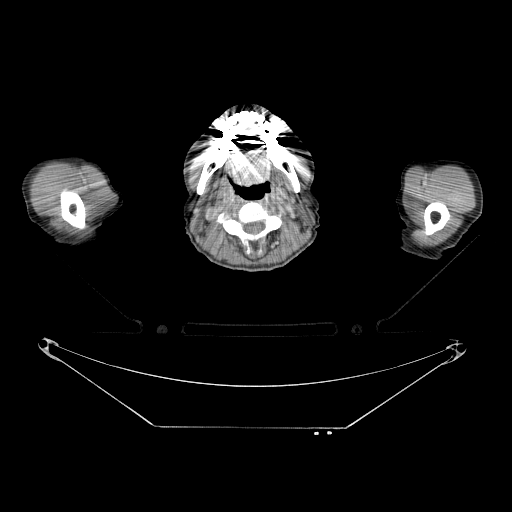

CT
Bone: bbox=[60, 189, 85, 228]; bbox=[223, 202, 281, 252]; bbox=[191, 111, 304, 194]; bbox=[424, 201, 449, 234].